Image width 437 mm, Computed tomography
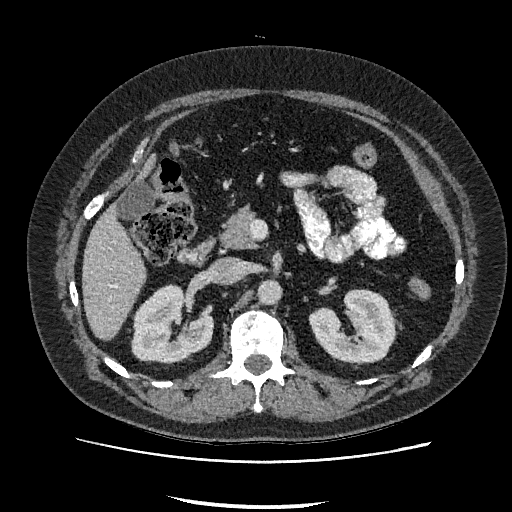
Kidney — (133, 286, 212, 361), (310, 290, 394, 361).
Liver — (82, 204, 145, 338), (139, 156, 154, 178).